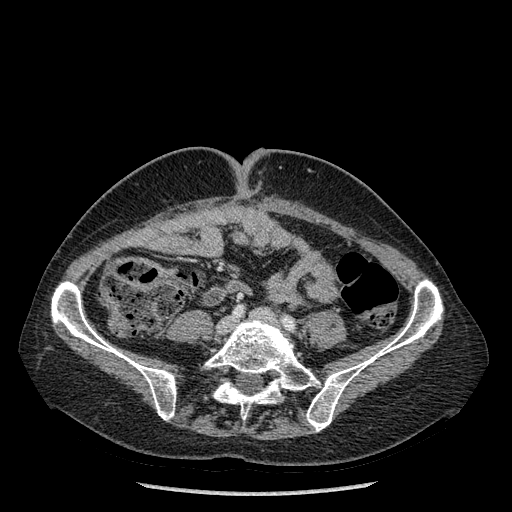

CT

<segmentation>
  <bone>[204, 279, 442, 431], [51, 281, 176, 420]</bone>
</segmentation>